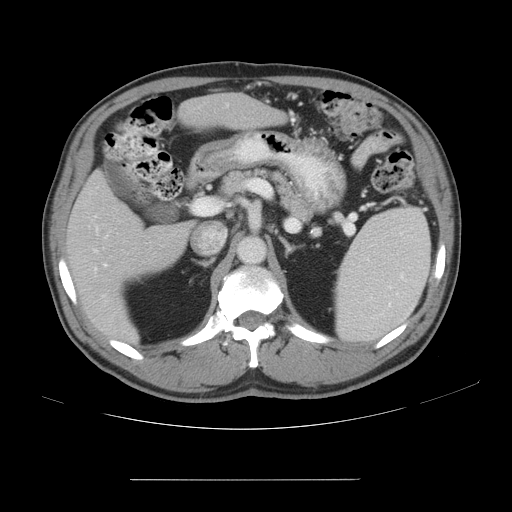 CT slice | Abdomen
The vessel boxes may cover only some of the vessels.
Hepatic vessel — region(104, 264, 107, 266); region(95, 267, 96, 270); region(95, 215, 96, 217); region(101, 295, 104, 297); region(94, 249, 97, 252); region(96, 226, 97, 233).